FLAIR magnetic resonance.
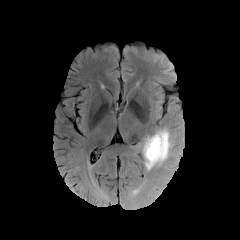
T1-weighted magnetic resonance.
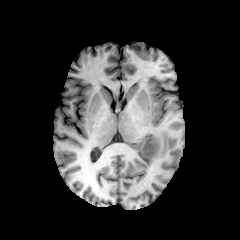
Post-contrast T1-weighted MR image.
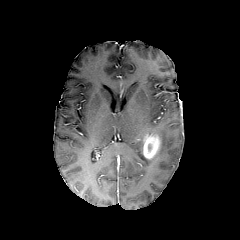
T2-weighted MR image.
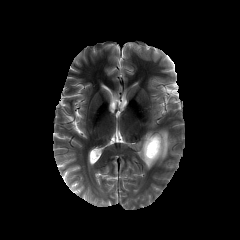
240x240. Head.
The edema is at <bbox>143, 128, 175, 171</bbox>. The enhancing tumor is located at <bbox>143, 134, 159, 158</bbox>.